Brain.
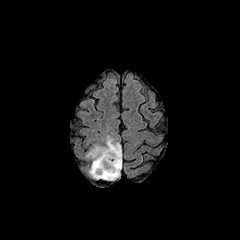
FLAIR MR.
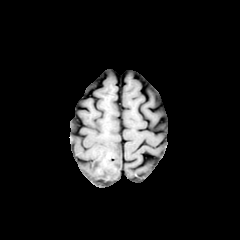
T1-weighted MR image of the same slice.
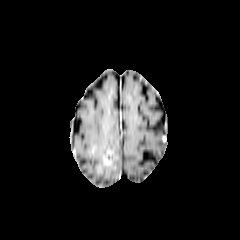
Same slice, post-contrast T1-weighted MR image.
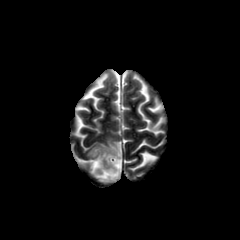
T2-weighted magnetic resonance.
* edema: [x1=85, y1=135, x2=121, y2=180]
* non-enhancing tumor core: [x1=94, y1=162, x2=103, y2=171], [x1=103, y1=148, x2=119, y2=168]